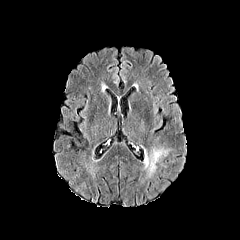
FLAIR MR image.
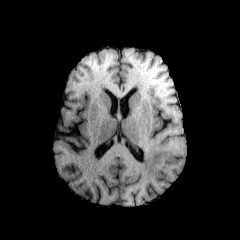
T1-weighted MR of the same slice.
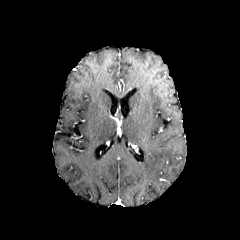
Post-contrast T1-weighted MR image.
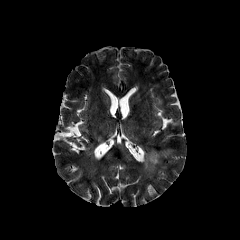
T2-weighted MR image of the same slice.
Brain. 240x240.
edema:
  - region(143, 149, 165, 174)